FLAIR MR.
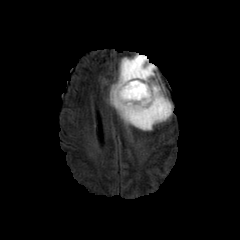
T1-weighted MR.
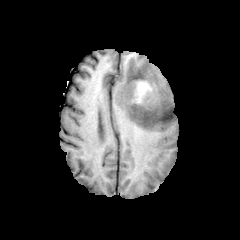
Post-contrast T1-weighted MR image.
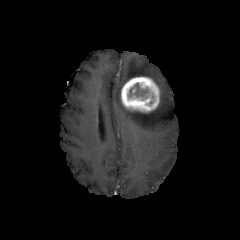
T2-weighted MR image.
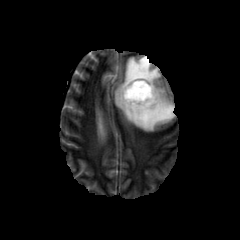
Image size 240x240
Non-enhancing tumor core = (x1=134, y1=84, x2=148, y2=96).
Edema = (x1=110, y1=54, x2=173, y2=131).
Enhancing tumor = (x1=121, y1=76, x2=159, y2=112).